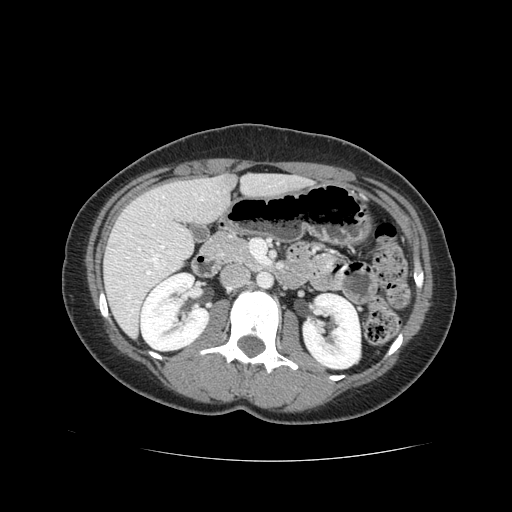

CT scan slice. Image size 512x512.

Pancreas = {"x1": 203, "y1": 233, "x2": 257, "y2": 267}.